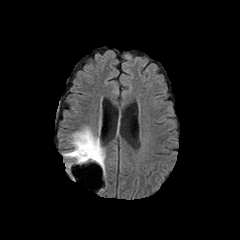
FLAIR MR image.
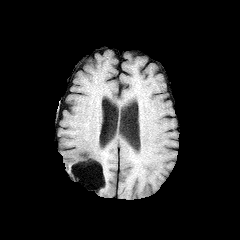
T1-weighted MR image.
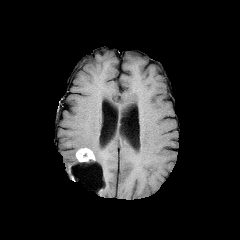
Post-contrast T1-weighted MRI.
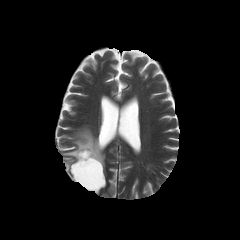
T2-weighted MR of the same slice.
Non-enhancing tumor core: bounding box l=75, t=146, r=103, b=166.
Edema: bounding box l=100, t=147, r=105, b=175; l=63, t=126, r=101, b=173.
Enhancing tumor: bounding box l=76, t=148, r=95, b=161.